CT scan slice

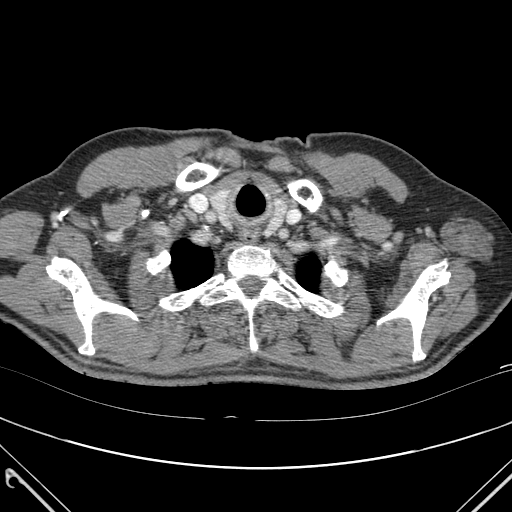 • lung: (x1=171, y1=239, x2=213, y2=289), (x1=296, y1=255, x2=320, y2=292)
• bone: (x1=325, y1=260, x2=347, y2=286), (x1=159, y1=246, x2=342, y2=350), (x1=147, y1=250, x2=170, y2=274), (x1=288, y1=180, x2=321, y2=211), (x1=176, y1=163, x2=218, y2=190), (x1=377, y1=260, x2=450, y2=360), (x1=46, y1=257, x2=137, y2=354)